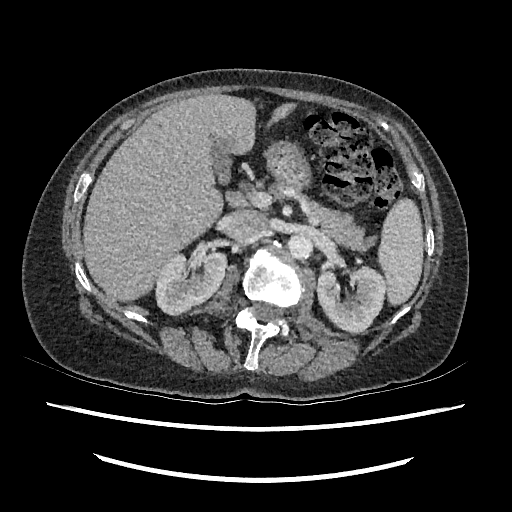 Image size 512x512 | CT image

Kidney: bounding box (156,251,226,314), (317,251,386,332).
Liver: bounding box (84,95,255,300), (272,104,294,120).